CT slice, Slice 21 of 81 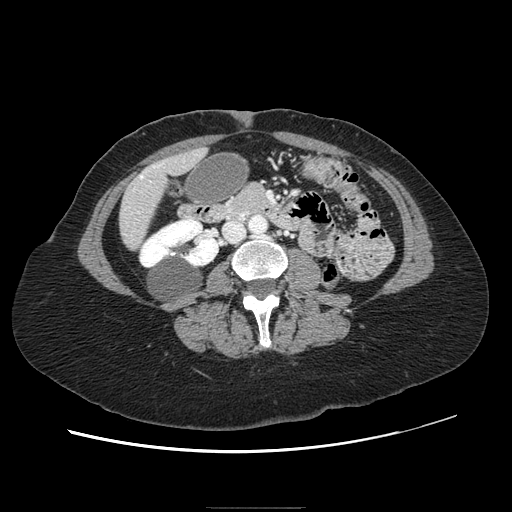

pancreas:
  - l=229, t=183, r=275, b=216